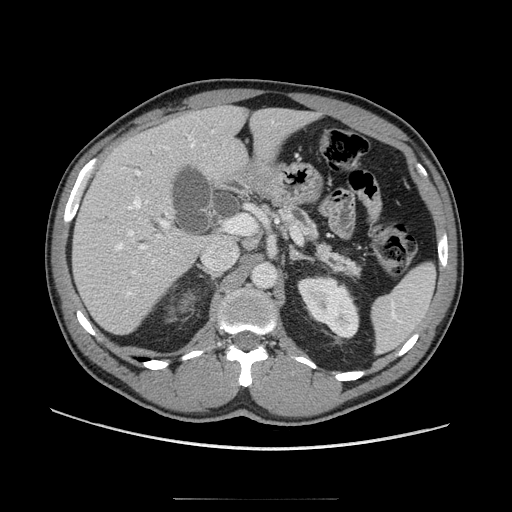

CT slice
Pancreas — [x1=277, y1=203, x2=360, y2=277].